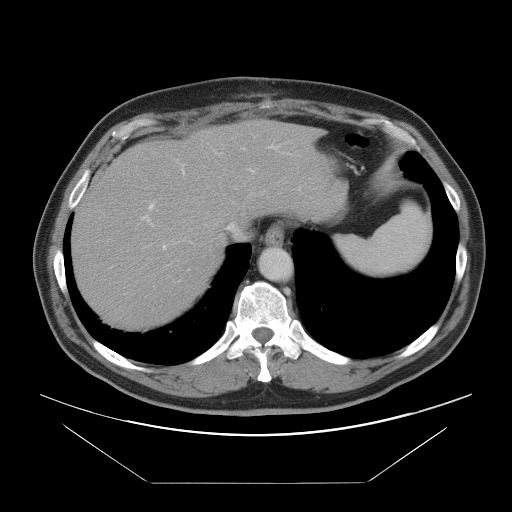
CT
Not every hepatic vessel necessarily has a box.
Segmented structures:
- hepatic vessel: left=149, top=203, right=154, bottom=208; left=181, top=164, right=184, bottom=172; left=142, top=215, right=150, bottom=223; left=249, top=169, right=252, bottom=171; left=163, top=245, right=165, bottom=248; left=270, top=145, right=278, bottom=149; left=214, top=150, right=220, bottom=154